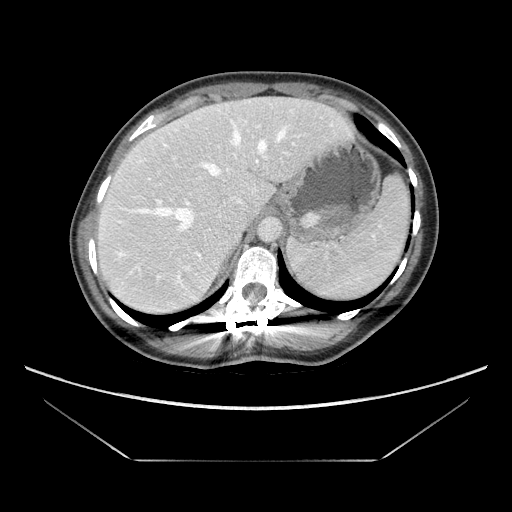
512x512 px; Computed tomography
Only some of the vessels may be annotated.
• hepatic vessel: bbox(202, 163, 220, 176); bbox(153, 201, 194, 231); bbox(230, 196, 242, 204); bbox(234, 133, 239, 146); bbox(275, 131, 284, 142); bbox(257, 140, 267, 158); bbox(141, 211, 148, 211)